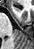 Magnetic resonance | Image size 34x49

<segmentation>
  <anterior_hippocampus>{"x1": 14, "y1": 8, "x2": 20, "y2": 10}</anterior_hippocampus>
</segmentation>